CT image | Liver | Slice 128/148
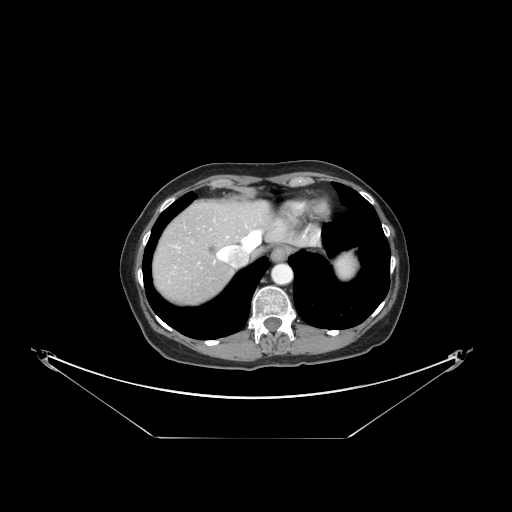
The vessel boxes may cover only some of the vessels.
The liver tumor is at [x1=207, y1=244, x2=217, y2=255]. The hepatic vessel is at [x1=242, y1=231, x2=259, y2=248].